Field of view 373 mm wide, 0.80 mm slice spacing | Image size 512x512 | Slice index 597 | Computed tomography

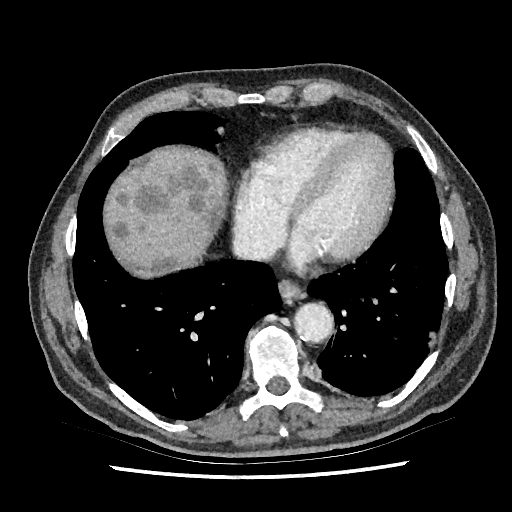
Annotated regions:
- liver: bbox(105, 147, 226, 269)
- hepatic lesion: bbox(127, 155, 150, 172); bbox(139, 223, 147, 232); bbox(117, 192, 127, 204); bbox(121, 257, 178, 276); bbox(207, 163, 216, 171); bbox(114, 222, 128, 239); bbox(135, 164, 222, 231)